Abdomen, Slice 71/164, CT scan slice
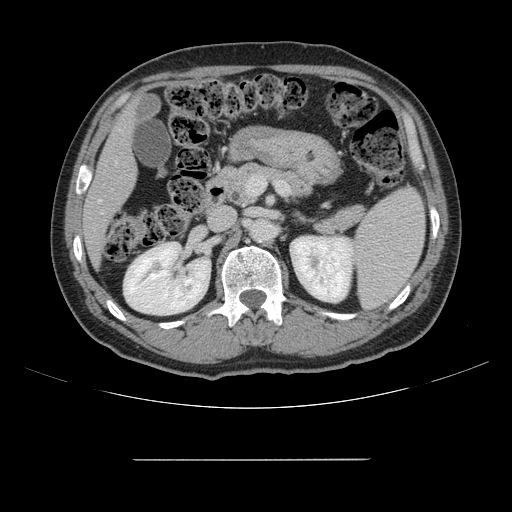 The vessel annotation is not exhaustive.
hepatic_vessel:
  - x1=115, y1=162, x2=116, y2=163
  - x1=99, y1=200, x2=100, y2=201
  - x1=101, y1=212, x2=103, y2=213